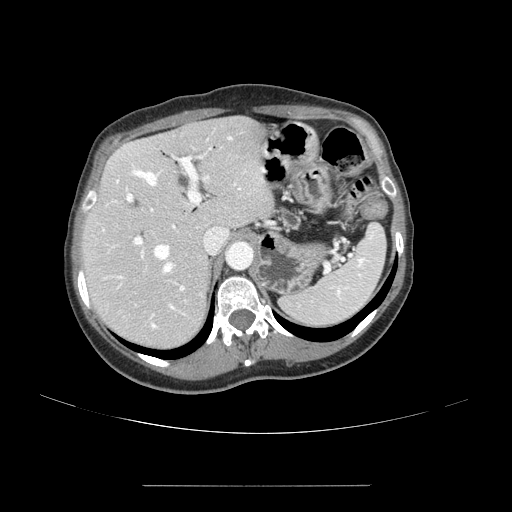
512x512, Abdomen, CT image

<segmentation>
  <pancreas><bbox>280, 209, 301, 231</bbox></pancreas>
</segmentation>